T2-weighted magnetic resonance.
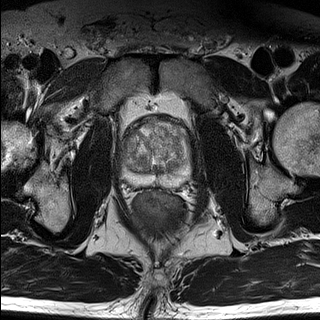
ADC MR.
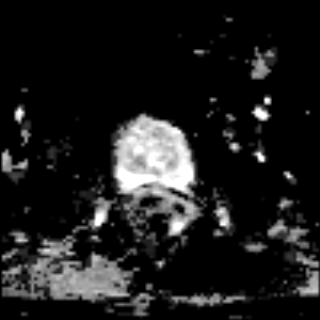
Prostate. 320x320 px.
<segmentation>
  <prostate_transition_zone>x1=122 y1=121 x2=188 y2=172</prostate_transition_zone>
  <prostate_peripheral_zone>x1=122 y1=151 x2=189 y2=185</prostate_peripheral_zone>
</segmentation>